Abdomen, CT scan slice 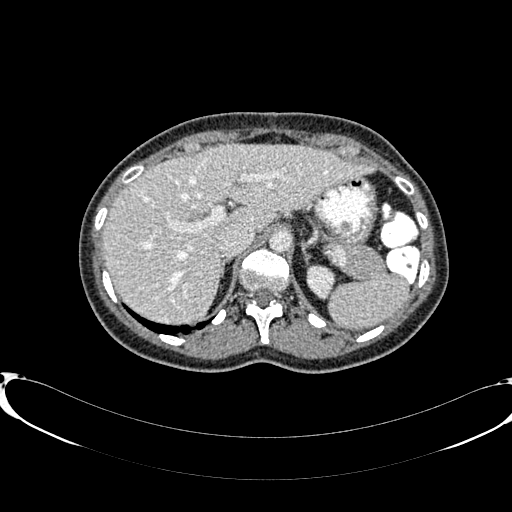 The kidney is at left=308, top=268, right=332, bottom=293. The liver is located at left=102, top=144, right=373, bottom=322.